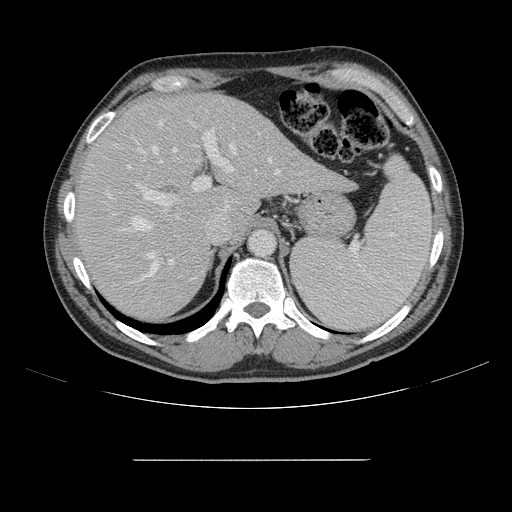 Image size 512x512; Computed tomography; Abdomen
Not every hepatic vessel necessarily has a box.
The most prominent 15 hepatic vessel regions (of 20) are located at (left=176, top=215, right=179, bottom=218), (left=173, top=148, right=176, bottom=151), (left=193, top=176, right=211, bottom=190), (left=136, top=184, right=168, bottom=205), (left=137, top=276, right=144, bottom=281), (left=196, top=159, right=201, bottom=160), (left=275, top=170, right=279, bottom=173), (left=202, top=132, right=233, bottom=172), (left=158, top=121, right=162, bottom=125), (left=118, top=217, right=153, bottom=231), (left=148, top=251, right=157, bottom=276), (left=153, top=146, right=157, bottom=153), (left=230, top=145, right=235, bottom=154), (left=138, top=147, right=144, bottom=153), (left=169, top=259, right=173, bottom=263).